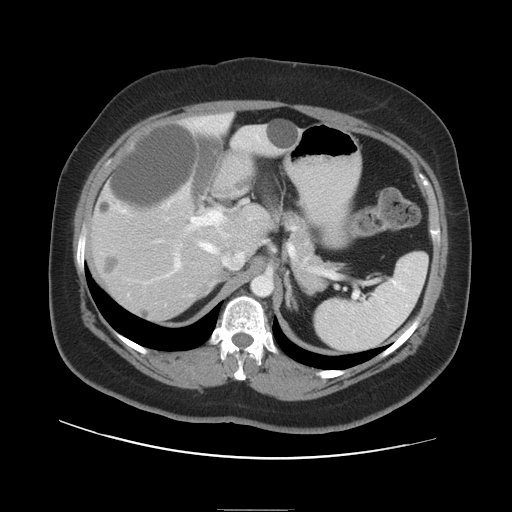
CT scan slice, Image size 512x512, Abdomen
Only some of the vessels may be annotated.
<segmentation>
  <hepatic_vessel>l=199, t=242, r=216, b=252; l=176, t=258, r=179, b=268; l=191, t=211, r=222, b=227</hepatic_vessel>
</segmentation>